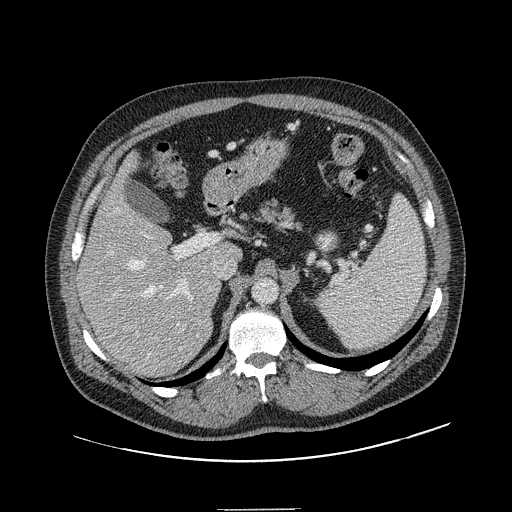

Abdomen. Computed tomography.
The pancreas is bounded by 257,202,293,222.